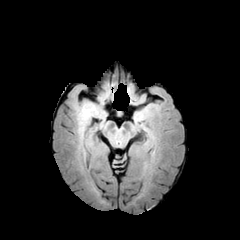
FLAIR magnetic resonance.
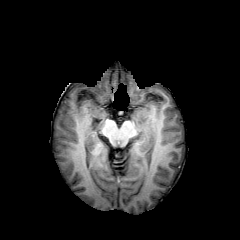
Same slice, T1-weighted MR image.
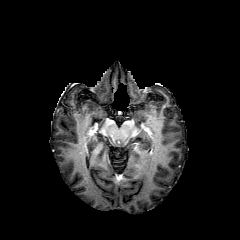
Same slice, post-contrast T1-weighted MR.
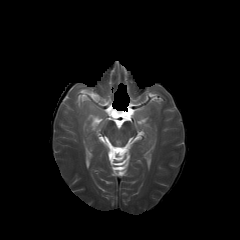
T2-weighted MR image.
Edema: <bbox>82, 102, 103, 125</bbox>, <bbox>136, 114, 145, 126</bbox>.